Slice 435 of 771; CT scan slice; Abdomen
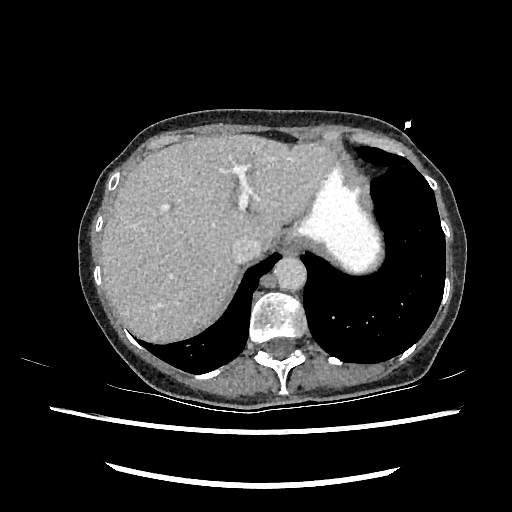

The liver is located at bbox=[102, 135, 330, 341].